CT

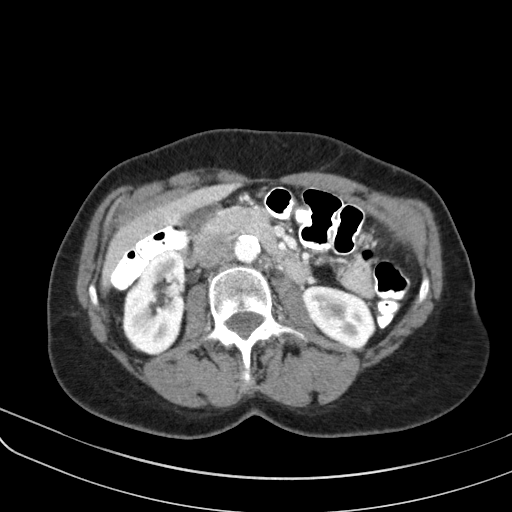
The pancreas appears at (left=193, top=206, right=276, bottom=269).